CT scan slice. Pelvis.

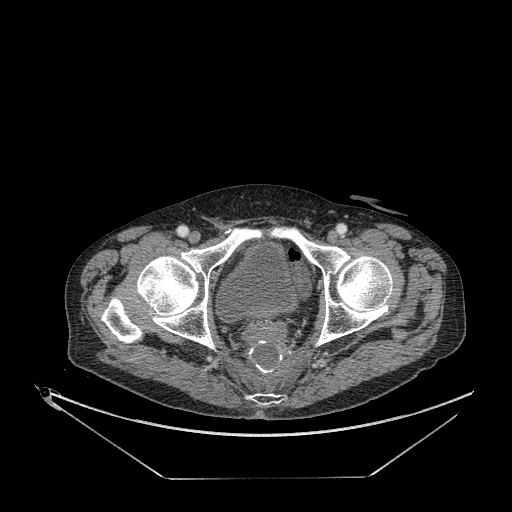 The urinary bladder lies within {"x1": 216, "y1": 240, "x2": 302, "y2": 322}.